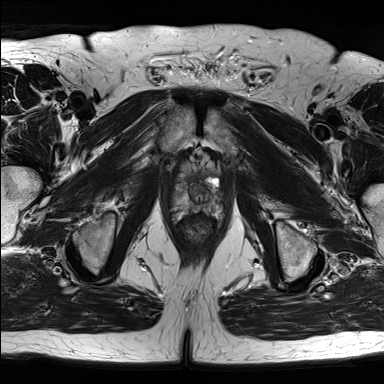
T2-weighted magnetic resonance.
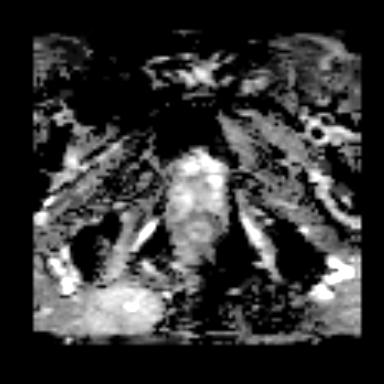
ADC MRI.
Prostate; 384x384
{"prostate_peripheral_zone": [{"x1": 169, "y1": 165, "x2": 225, "y2": 217}], "prostate_transition_zone": [{"x1": 180, "y1": 152, "x2": 225, "y2": 200}]}